Brain | Image size 240x240
FLAIR MRI.
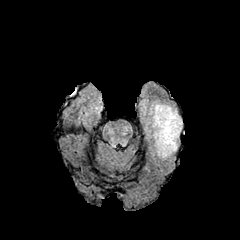
T1-weighted MR.
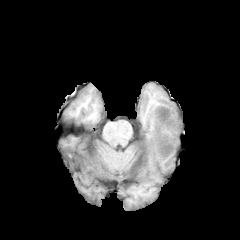
Post-contrast T1-weighted MR image.
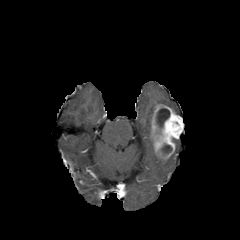
T2-weighted MRI.
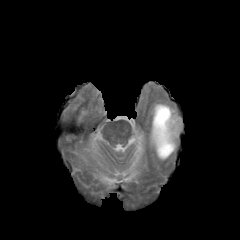
The edema is at 148, 100, 164, 128. 2 non-enhancing tumor core regions are located at 162, 145, 170, 153; 157, 108, 169, 126. The enhancing tumor appears at 150, 104, 183, 160.